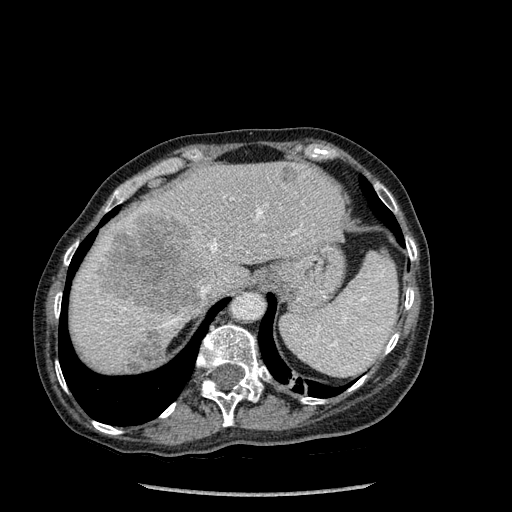

Liver; CT scan slice
Segmented structures:
• focal liver lesion: 96,213,208,313; 279,166,297,183; 126,326,163,371
• liver: 69,162,343,374
• lung: 360,178,402,243; 58,231,225,425; 258,294,351,397; 103,210,116,223
• bone: 348,375,366,391; 385,333,398,353; 406,236,416,260; 197,324,270,426; 160,403,175,418; 54,292,61,318; 64,241,78,265; 92,421,122,434; 105,188,126,211; 55,361,67,391; 405,287,414,309; 375,183,397,212; 301,397,324,404